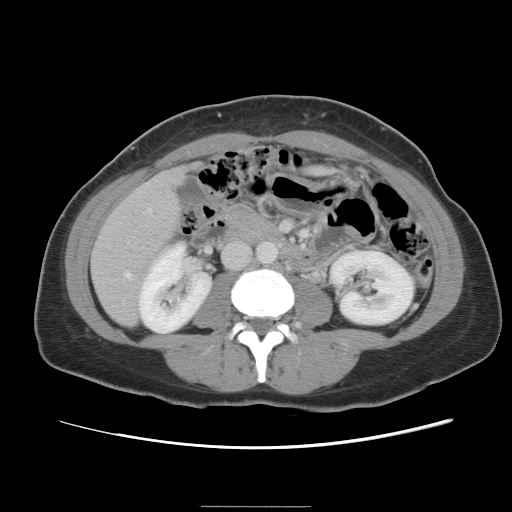

CT, Liver

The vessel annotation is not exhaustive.
{
  "hepatic_vessel": [
    "147, 208, 150, 210",
    "124, 272, 130, 277"
  ]
}